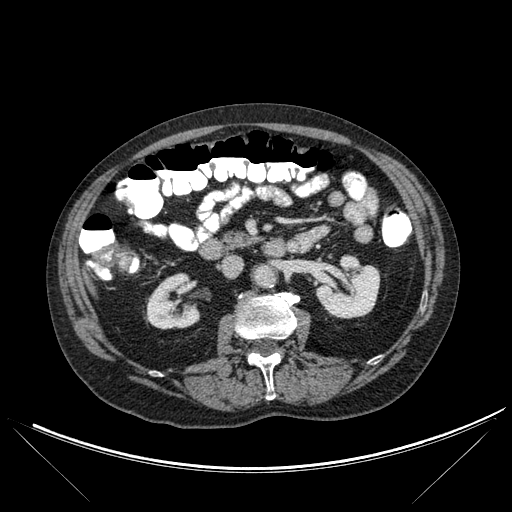

Liver. Image size 512x512. CT slice. 2 bone regions appear at x1=236, y1=292, x2=299, y2=338; x1=248, y1=353, x2=280, y2=399. 2 kidney regions appear at x1=147, y1=274, x2=198, y2=328; x1=317, y1=256, x2=379, y2=317. The liver is at x1=85, y1=271, x2=93, y2=286.